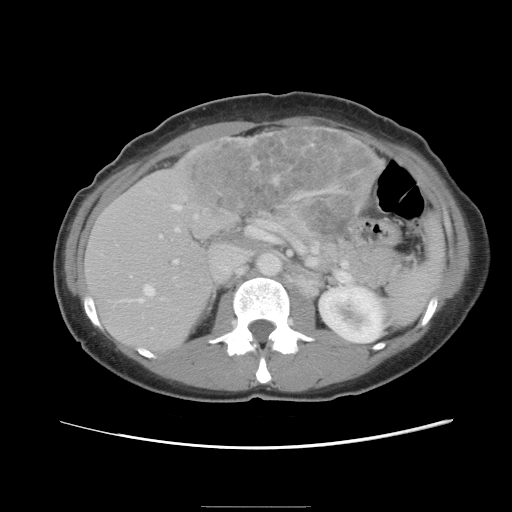 Abdomen, CT scan slice
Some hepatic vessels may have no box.
Findings:
- liver tumor: (left=182, top=127, right=376, bottom=243)
- hepatic vessel: (left=246, top=219, right=283, bottom=241), (left=125, top=284, right=153, bottom=301), (left=175, top=227, right=178, bottom=230), (left=293, top=240, right=304, bottom=252), (left=159, top=234, right=161, bottom=236), (left=194, top=214, right=196, bottom=217), (left=308, top=243, right=318, bottom=263), (left=173, top=259, right=176, bottom=262), (left=172, top=204, right=179, bottom=209), (left=211, top=244, right=253, bottom=281)